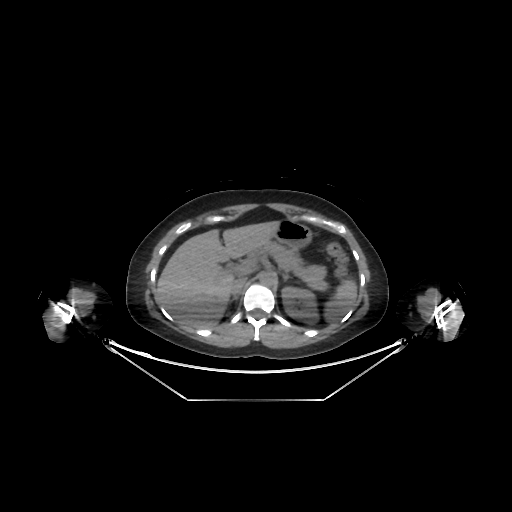 Image size 512x512, CT
Liver: bounding box (155,223,278,331).
Kidney: bounding box (281,286,318,325).